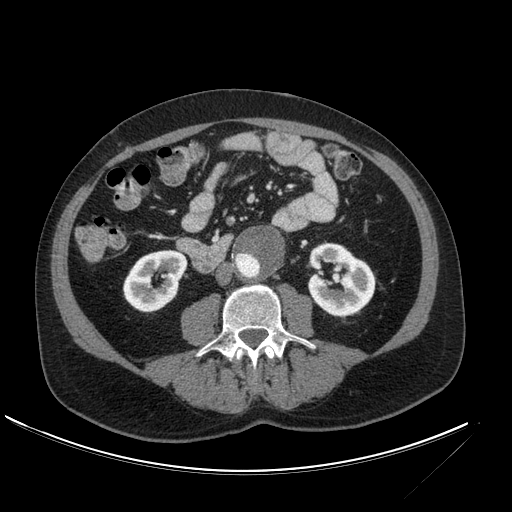 512x512 px | CT slice
2 kidney regions are bounded by l=124, t=251, r=186, b=310; l=309, t=244, r=374, b=315.